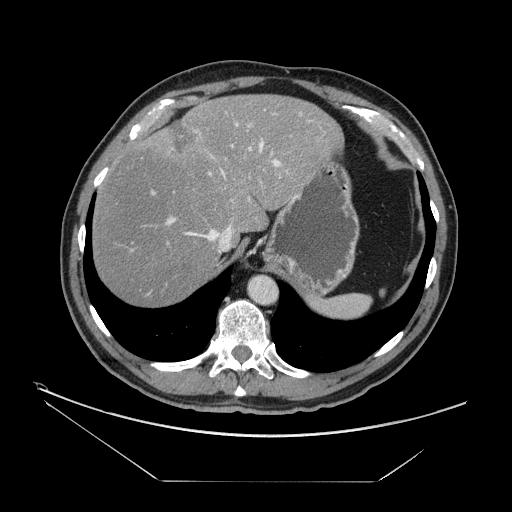

CT
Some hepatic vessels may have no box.
8 hepatic vessel regions appear at (207,231,217,239), (259,142,262,150), (188,232,195,234), (222,171,224,174), (249,147,250,149), (168,218,174,223), (273,160,279,165), (228,228,230,229). The liver tumor is bounded by (173,123,195,154).